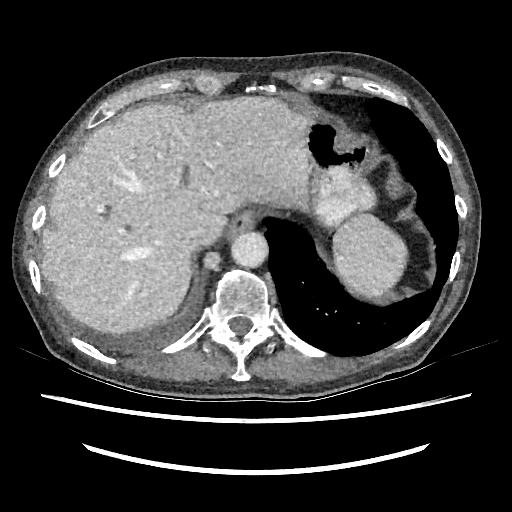

CT. Abdomen. The liver appears at x1=42, y1=95, x2=309, y2=332.